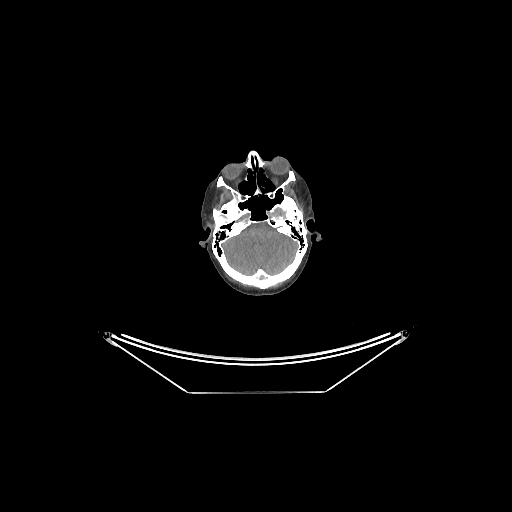
Head, 512x512, CT slice
3 brain regions are located at 266 207 286 219, 221 220 298 275, 237 213 250 223.